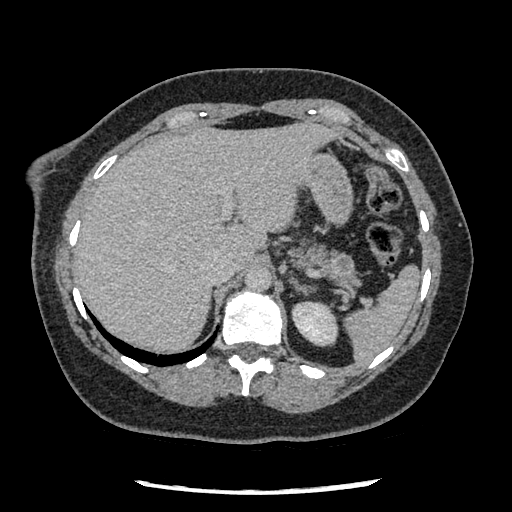

CT scan slice. Abdomen. pancreatic_tumor:
  - box(330, 253, 354, 273)
pancreas:
  - box(291, 241, 359, 287)